Image size 240x240. Field of view 240x240 mm. Head.
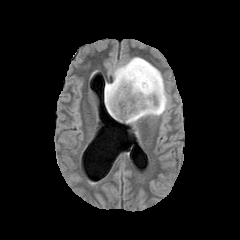
FLAIR MRI.
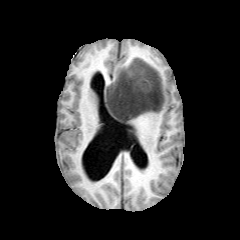
Same slice, T1-weighted MR.
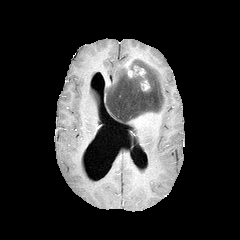
Post-contrast T1-weighted MR of the same slice.
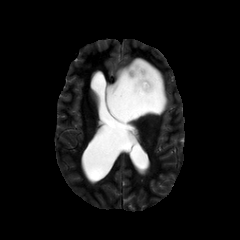
T2-weighted MR image.
edema:
  - 105, 56, 170, 125
non-enhancing_tumor_core:
  - 105, 59, 164, 123
enhancing_tumor:
  - 126, 64, 146, 78
  - 140, 78, 150, 91